FLAIR MRI.
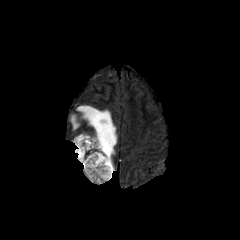
T1-weighted MR.
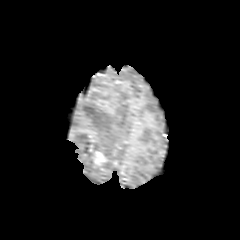
Post-contrast T1-weighted MR image.
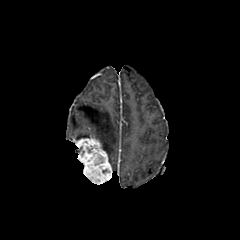
T2-weighted magnetic resonance.
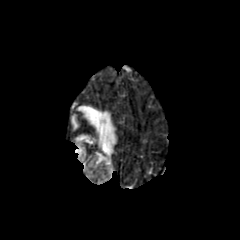
Head.
<segmentation>
  <enhancing_tumor>x1=72, y1=135, x2=112, y2=184</enhancing_tumor>
  <edema>x1=76, y1=134, x2=89, y2=139; x1=77, y1=106, x2=117, y2=169; x1=71, y1=115, x2=78, y2=129</edema>
</segmentation>